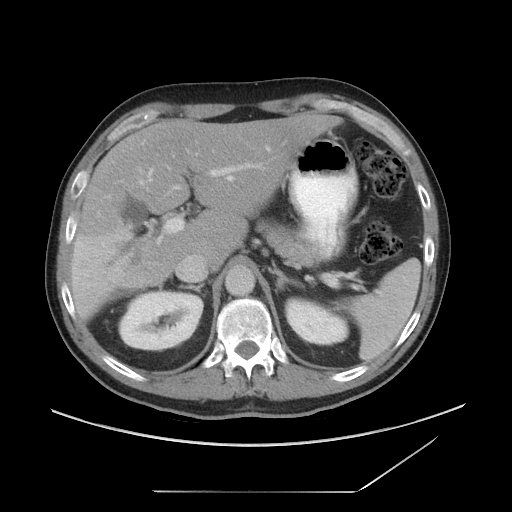

Liver; Computed tomography
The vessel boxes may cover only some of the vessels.
The liver tumor lies within [x1=127, y1=251, x2=149, y2=273]. 3 hepatic vessel regions appear at [x1=211, y1=169, x2=232, y2=174], [x1=228, y1=176, x2=231, y2=179], [x1=174, y1=187, x2=179, y2=187].